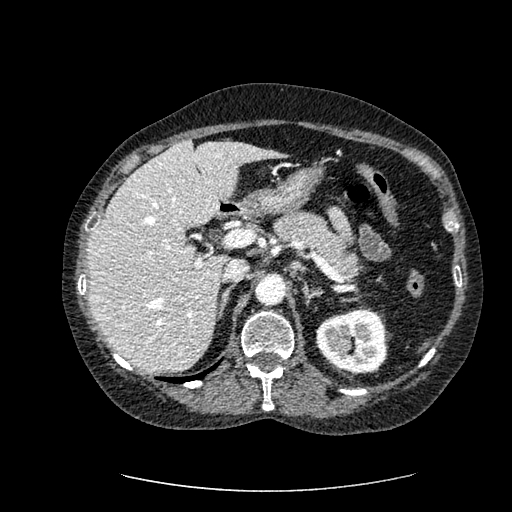 CT slice. Abdomen. liver:
  - bbox(89, 139, 285, 372)
kidney:
  - bbox(317, 310, 385, 372)